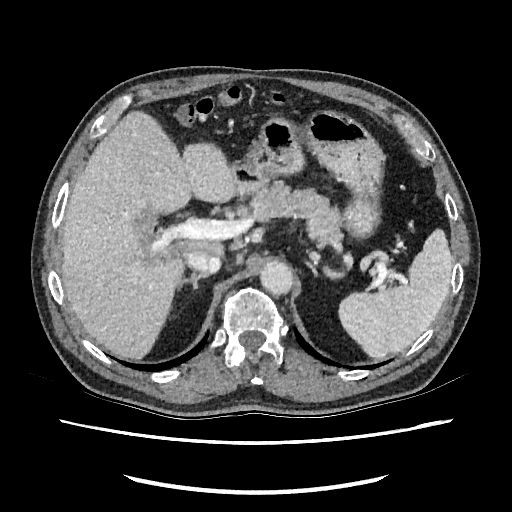
Computed tomography
The liver is bounded by (63,113,233,358). 2 hepatic lesion regions are located at (161,244,181,258), (137,211,160,250).